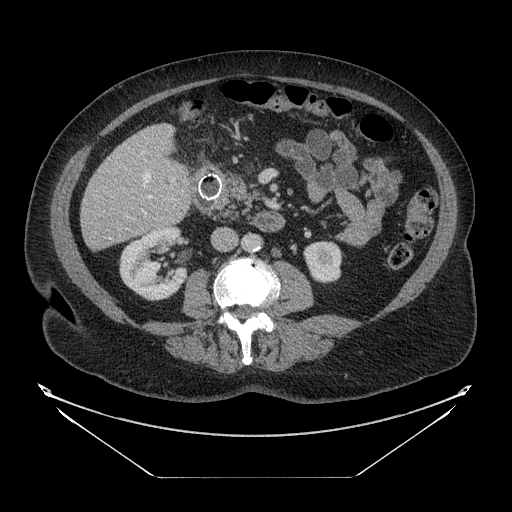

CT slice.

Pancreas at 220 176 256 218.